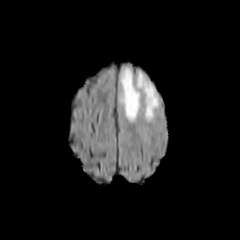
FLAIR MR.
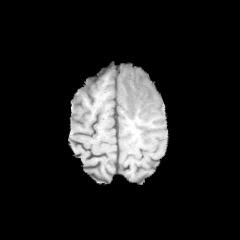
Same slice, T1-weighted magnetic resonance.
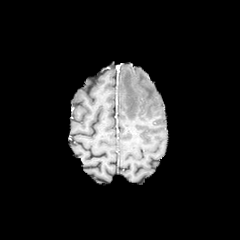
Same slice, post-contrast T1-weighted MR image.
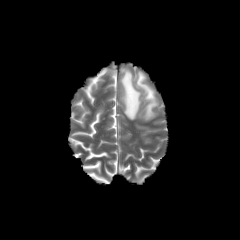
T2-weighted MR.
Head
Edema: (120,69,140,120), (137,73,158,119).